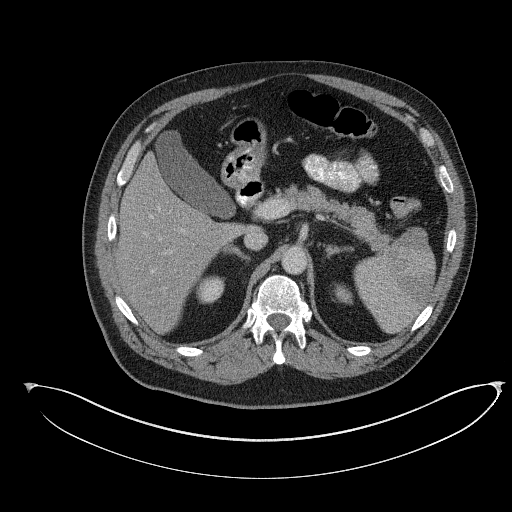 CT slice; Image size 512x512

The pancreatic tumor is at box=[353, 207, 375, 239]. 2 pancreas regions are located at box=[362, 224, 390, 251]; box=[284, 187, 361, 230].